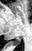 MR. 32x51 px.
posterior_hippocampus:
  - bbox(9, 36, 21, 45)